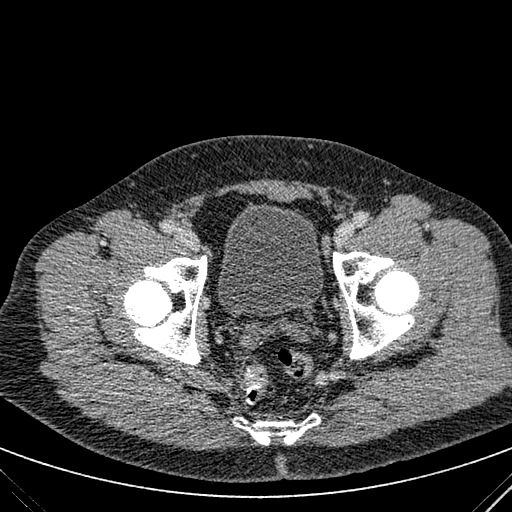 CT; Pelvis; 512x512
The urinary bladder is at x1=217, y1=202, x2=323, y2=316.